FLAIR MR.
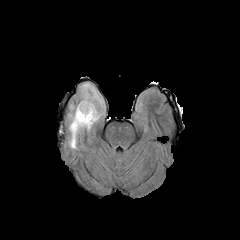
T1-weighted MR image.
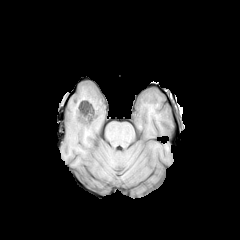
Post-contrast T1-weighted MR.
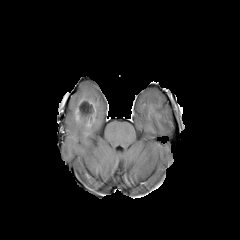
T2-weighted magnetic resonance.
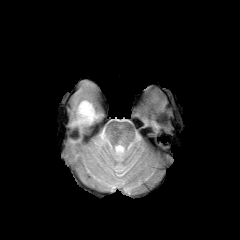
Non-enhancing tumor core: (76,100,97,121).
Edema: (68,83,104,149).